Slice index 103; Brain; Field of view 240x240 mm
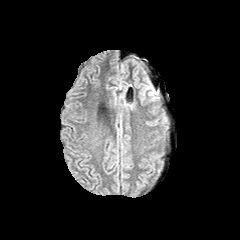
FLAIR magnetic resonance.
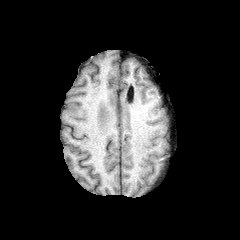
T1-weighted MR.
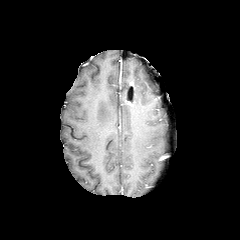
Post-contrast T1-weighted MR.
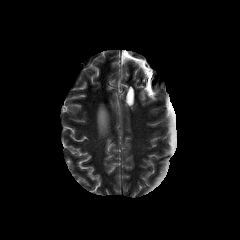
T2-weighted MR.
• edema: [139,82,155,101]